FLAIR magnetic resonance.
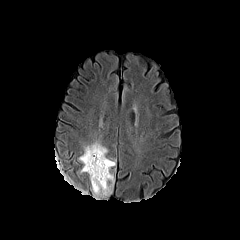
T1-weighted MR image.
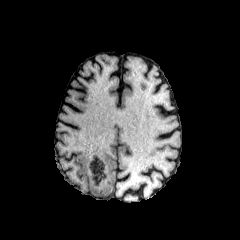
Post-contrast T1-weighted magnetic resonance.
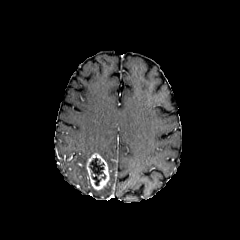
T2-weighted MR image.
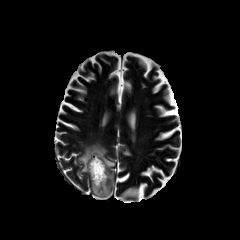
Annotated regions:
* non-enhancing tumor core: <bbox>88, 157, 106, 186</bbox>
* enhancing tumor: <bbox>85, 153, 109, 191</bbox>
* edema: <bbox>93, 184, 111, 196</bbox>, <bbox>78, 142, 115, 173</bbox>